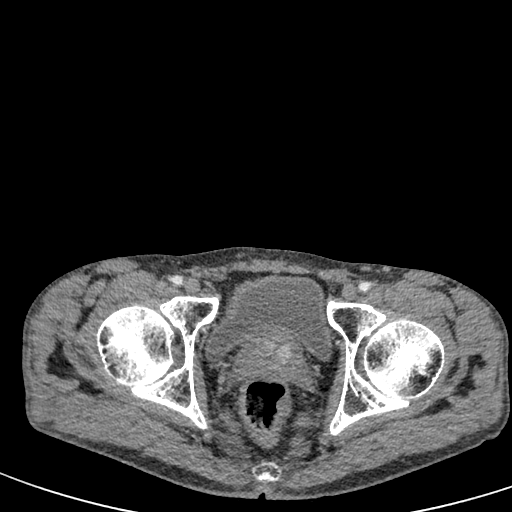 CT scan slice. Pelvis.

Urinary bladder — x1=205 y1=273 x2=331 y2=361.